MRI; Slice 18 of 43 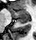 posterior_hippocampus:
  - 16, 19, 28, 23
anterior_hippocampus:
  - 9, 9, 28, 18